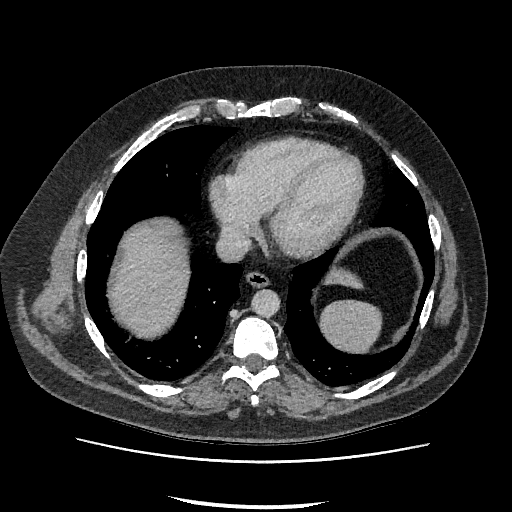
CT, Liver
Liver = box=[113, 222, 187, 335]; box=[327, 271, 360, 286].